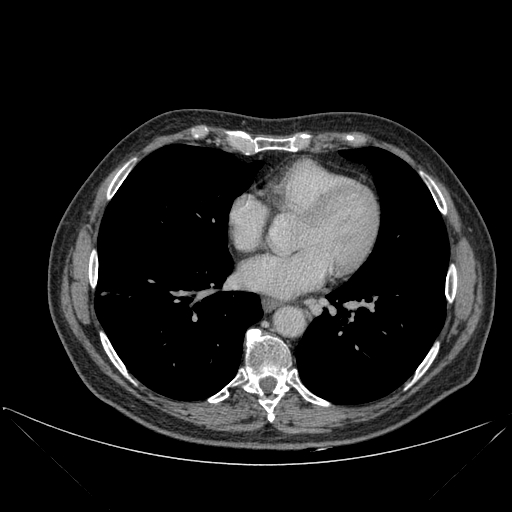 Computed tomography. Chest. Image size 512x512. {
  "lung": [
    "left=296, top=147, right=449, bottom=403",
    "left=94, top=144, right=262, bottom=400"
  ],
  "bone": [
    "left=445, top=265, right=456, bottom=301",
    "left=208, top=375, right=241, bottom=402",
    "left=107, top=164, right=128, bottom=198",
    "left=413, top=345, right=438, bottom=381",
    "left=254, top=137, right=296, bottom=151",
    "left=430, top=181, right=446, bottom=213",
    "left=241, top=329, right=328, bottom=422",
    "left=89, top=250, right=97, bottom=287",
    "left=100, top=333, right=127, bottom=376"
  ]
}